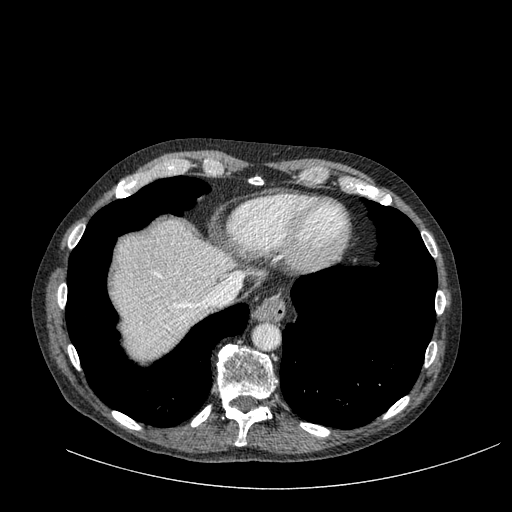
CT slice.
Liver — region(111, 218, 233, 358).